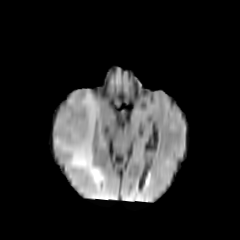
FLAIR magnetic resonance.
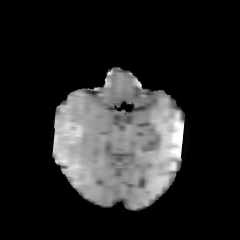
T1-weighted MR image.
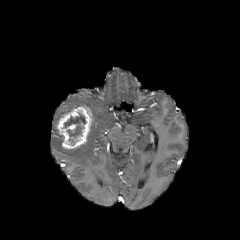
Post-contrast T1-weighted MR of the same slice.
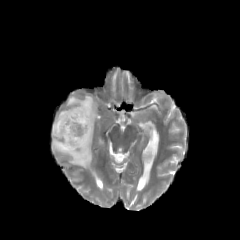
Same slice, T2-weighted MR image.
Head. 240x240 px.
{"enhancing_tumor": ["56:104:93:149"], "non-enhancing_tumor_core": ["63:113:86:145"], "edema": ["53:90:99:182"]}